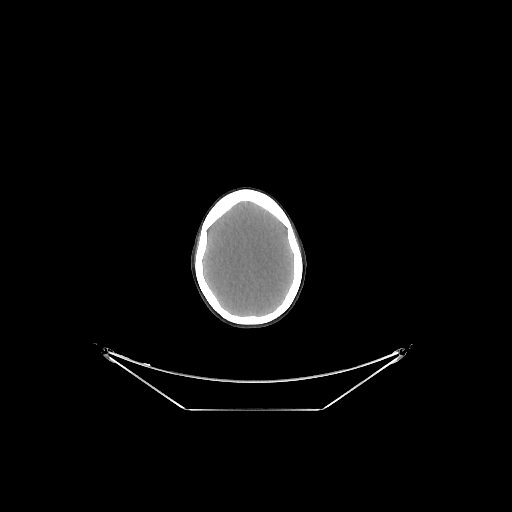

Head; Computed tomography
The brain is located at [202, 201, 293, 316].